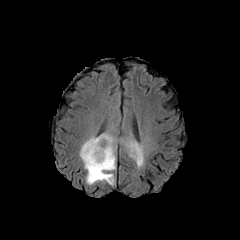
FLAIR MR.
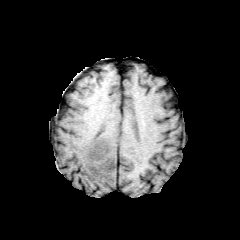
T1-weighted MR image.
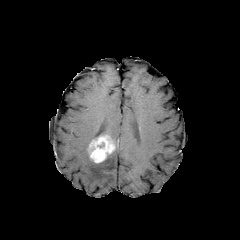
Post-contrast T1-weighted MR image.
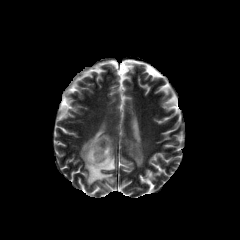
T2-weighted MR image.
Enhancing tumor: bounding box l=87, t=135, r=115, b=163.
Edema: bounding box l=100, t=131, r=144, b=167; l=79, t=134, r=117, b=186.